FLAIR MR.
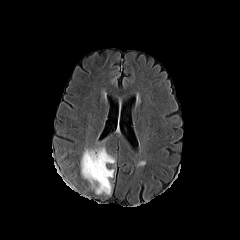
T1-weighted MR image.
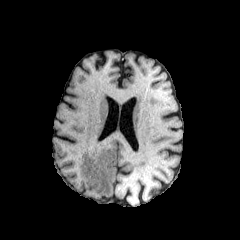
Post-contrast T1-weighted MR image.
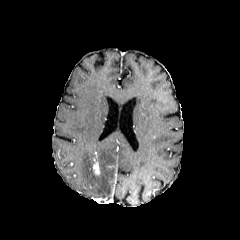
T2-weighted magnetic resonance.
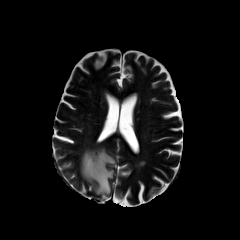
Head.
The edema is located at l=80, t=148, r=114, b=195. The enhancing tumor is bounded by l=92, t=158, r=100, b=173.